512x512 px | CT scan slice | Liver | Slice 152/217 | Field of view 350x350 mm 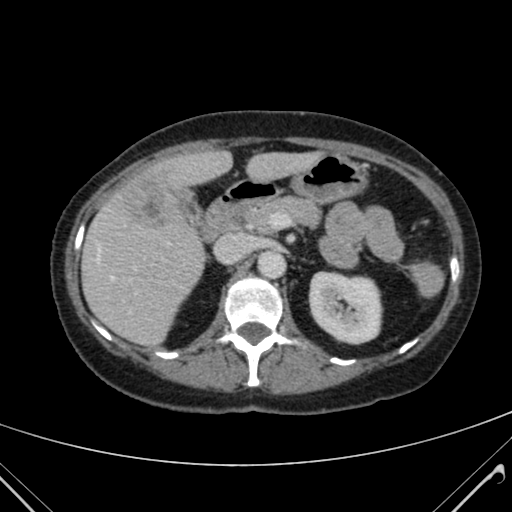

focal liver lesion: [120,172,180,229] | kidney: [310,274,379,342] | liver: [80,150,230,344], [248,152,319,179]